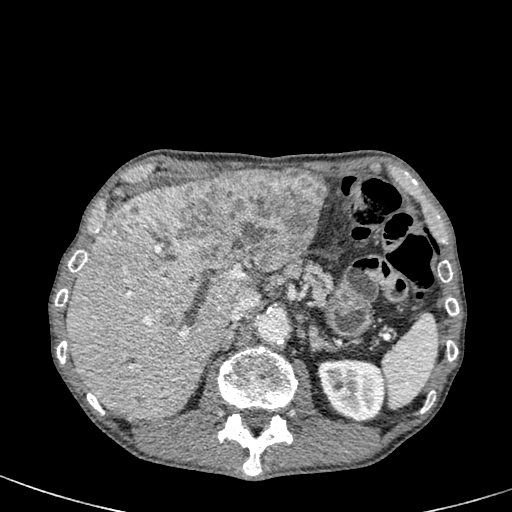 CT slice
Liver at (x1=66, y1=182, x2=258, y2=419).
Kidney at (x1=318, y1=360, x2=383, y2=420).
Hepatic lesion at (x1=178, y1=169, x2=327, y2=278), (x1=109, y1=226, x2=128, y2=239), (x1=161, y1=314, x2=176, y2=326).